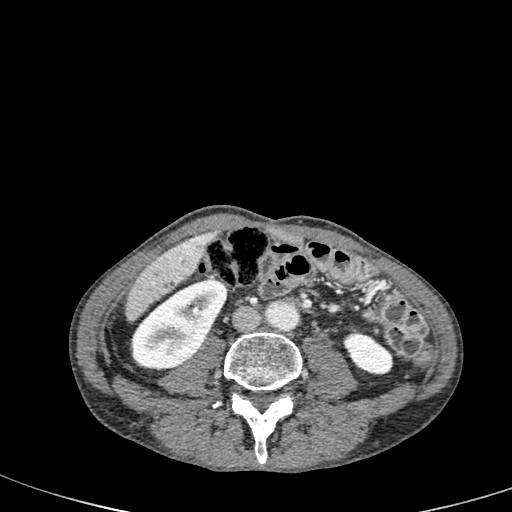 512x512. CT image.

Liver — [125, 232, 214, 321].
Kidney — [132, 280, 227, 368], [345, 334, 391, 373].